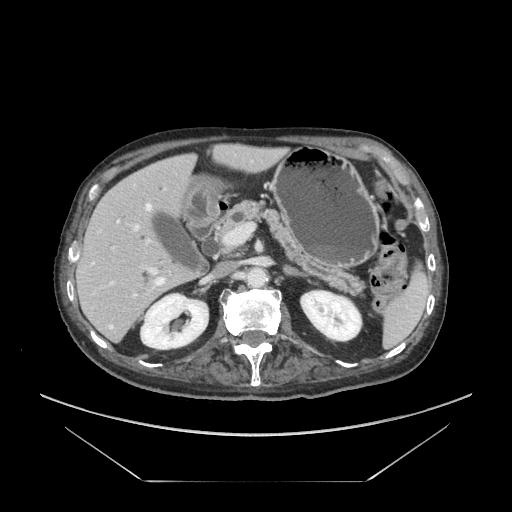

CT, Abdomen, 512x512

{
  "pancreas": [
    "(x1=219, y1=202, x2=362, y2=295)"
  ]
}